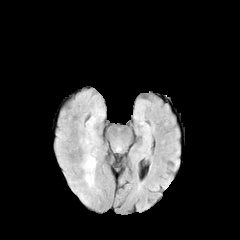
FLAIR MR image.
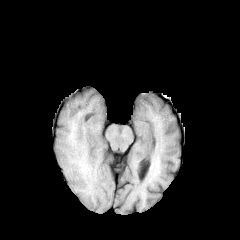
T1-weighted magnetic resonance.
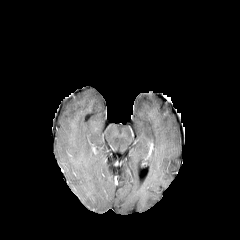
Same slice, post-contrast T1-weighted MR.
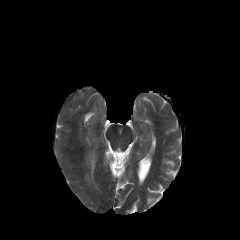
T2-weighted MR image of the same slice.
Head.
The edema is at left=85, top=154, right=95, bottom=183.